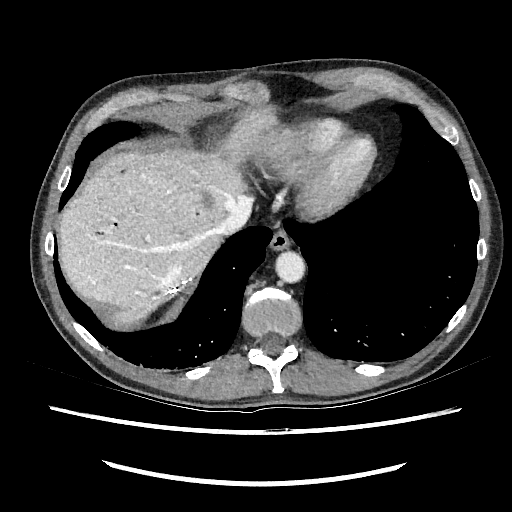

CT scan slice
<segmentation>
  <hepatic_lesion>x1=201, y1=191, x2=213, y2=207</hepatic_lesion>
  <liver>x1=60, y1=102, x2=301, y2=324</liver>
</segmentation>